FLAIR MR image.
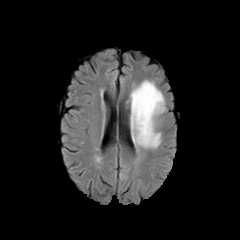
T1-weighted MR image.
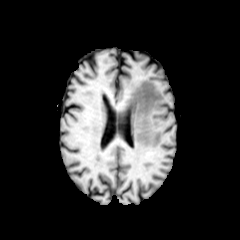
Post-contrast T1-weighted MR.
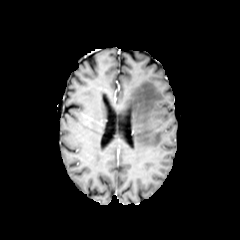
T2-weighted MR.
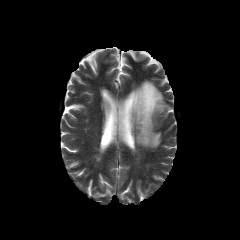
Annotated regions:
* edema: (130,80,164,147)